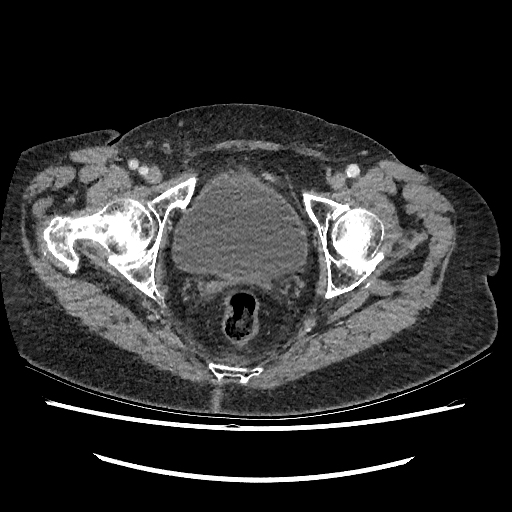

512x512. CT slice. Lower abdomen.
The urinary bladder is bounded by [x1=172, y1=175, x2=307, y2=288].